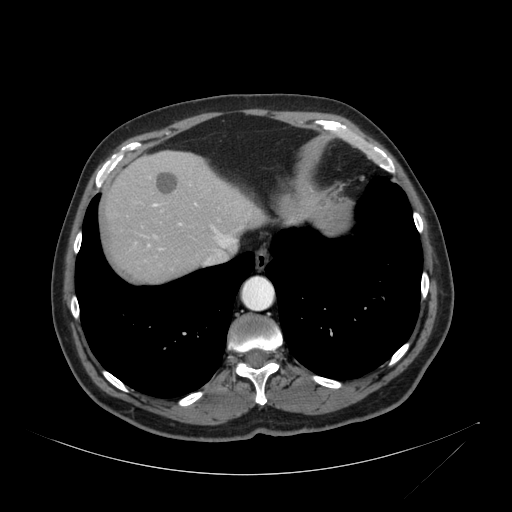

CT scan slice.

Segmented structures:
- liver: region(101, 151, 263, 281)